Field of view 240x240 mm
FLAIR MRI.
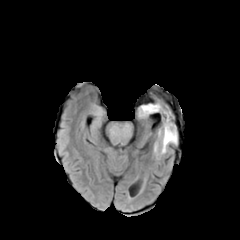
T1-weighted MR.
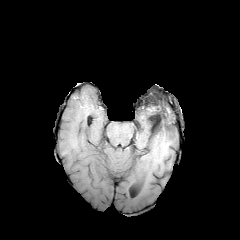
Post-contrast T1-weighted magnetic resonance.
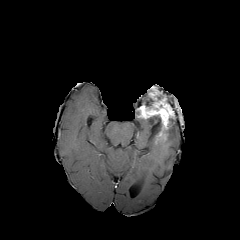
T2-weighted MR image.
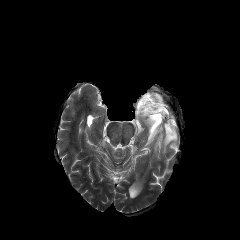
The edema appears at (153,124,177,159). The enhancing tumor is at (138,98,173,139). 2 non-enhancing tumor core regions are located at (147,114,161,133), (158,118,173,143).